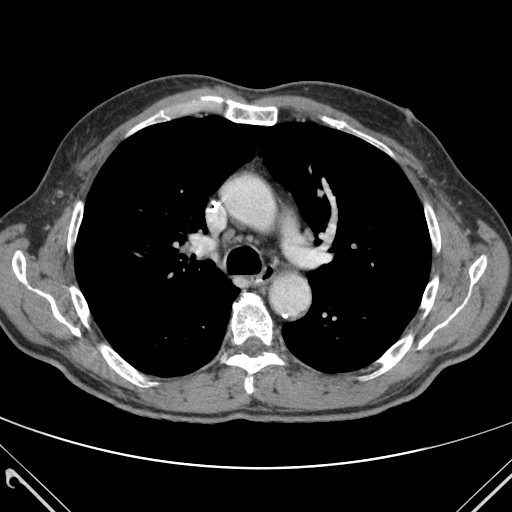 CT image. Thorax. Bone at (x1=421, y1=278, x2=438, y2=315), (x1=418, y1=300, x2=466, y2=348), (x1=130, y1=111, x2=169, y2=133), (x1=12, y1=251, x2=80, y2=335), (x1=231, y1=293, x2=272, y2=344), (x1=201, y1=96, x2=278, y2=125), (x1=223, y1=353, x2=283, y2=392), (x1=469, y1=256, x2=486, y2=286), (x1=352, y1=130, x2=391, y2=153), (x1=101, y1=346, x2=143, y2=386), (x1=70, y1=287, x2=88, y2=326), (x1=425, y1=206, x2=440, y2=251), (x1=67, y1=202, x2=82, y2=249), (x1=323, y1=117, x2=349, y2=128), (x1=376, y1=335, x2=412, y2=374).
Lung at (x1=74, y1=116, x2=431, y2=376).